Field of view 344x344 mm, Slice 435 of 836, 512x512 px, CT image
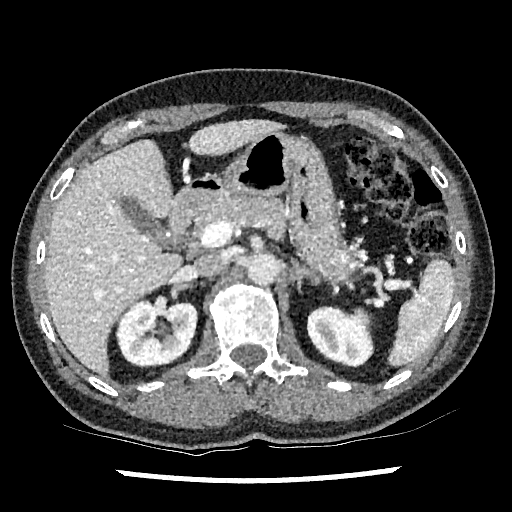 * kidney: x1=117, y1=298, x2=196, y2=364; x1=308, y1=308, x2=371, y2=365
* liver: x1=45, y1=140, x2=182, y2=375; x1=190, y1=119, x2=280, y2=155